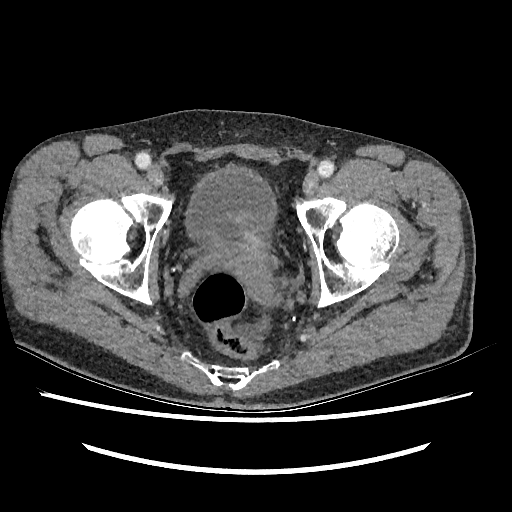

Pelvis, CT

The urinary bladder lies within [185,172,273,247].